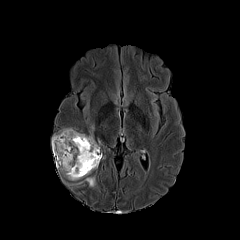
FLAIR magnetic resonance.
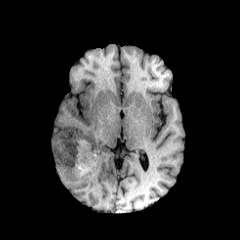
T1-weighted magnetic resonance.
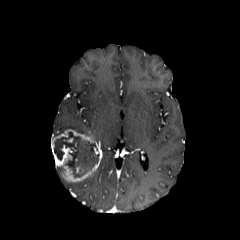
Post-contrast T1-weighted magnetic resonance.
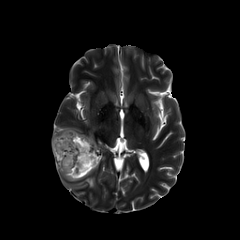
T2-weighted MR image of the same slice.
enhancing tumor: box(51, 130, 102, 181) | non-enhancing tumor core: box(53, 132, 99, 177); box(56, 165, 66, 173) | edema: box(83, 176, 95, 187)